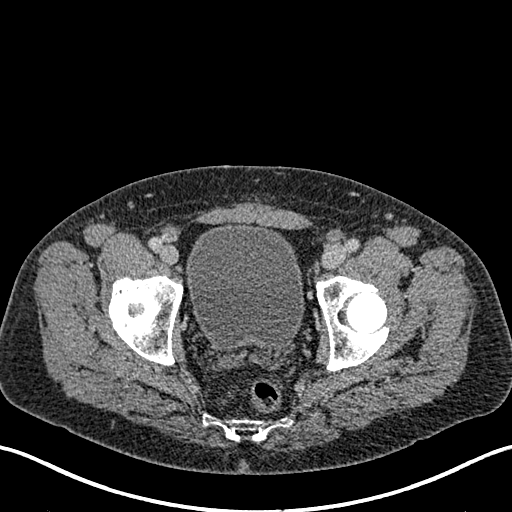
CT image. Lower abdomen. 512x512 px.

• urinary bladder: 186 222 304 346